Cardiac. Slice index 75. Magnetic resonance.

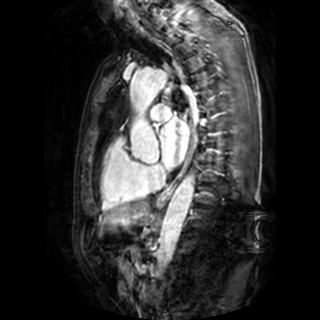 The left atrium appears at [x1=160, y1=118, x2=189, y2=166].